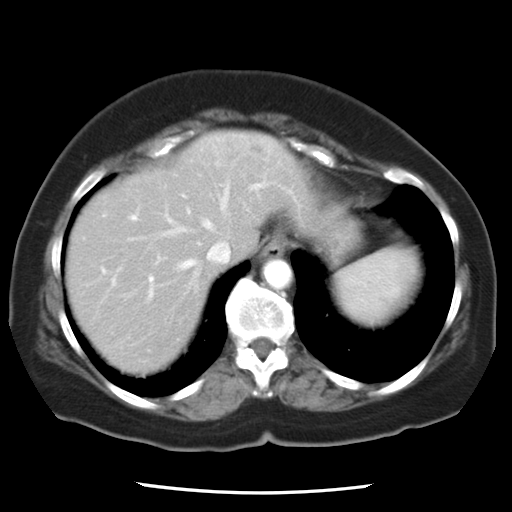

Liver, CT image
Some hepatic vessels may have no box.
7 hepatic vessel regions are bounded by 221, 191, 226, 206; 205, 223, 209, 226; 168, 229, 182, 234; 183, 261, 192, 267; 207, 241, 230, 264; 131, 217, 134, 220; 149, 278, 152, 280. The liver tumor is bounded by 247, 143, 267, 158.